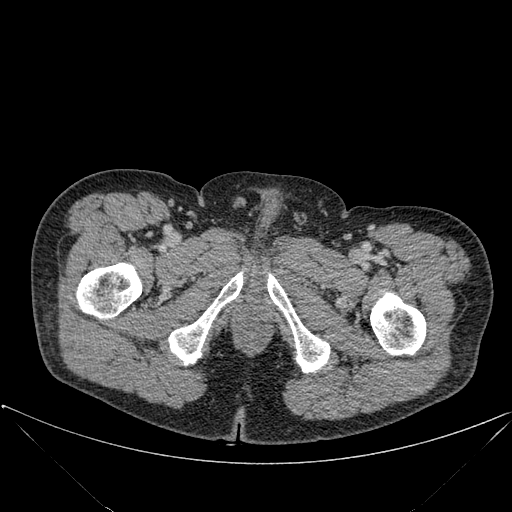
512x512, CT scan slice
Annotated regions:
• bone: box(76, 263, 141, 318); box(370, 292, 425, 354); box(267, 274, 329, 372); box(168, 272, 242, 364)